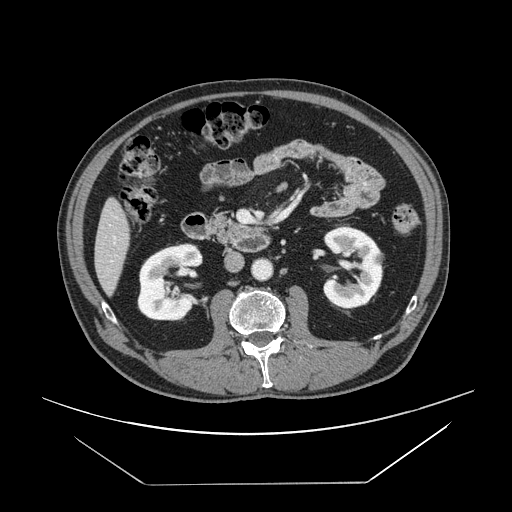

Computed tomography
Pancreas = (207,211,229,238).